FLAIR MR.
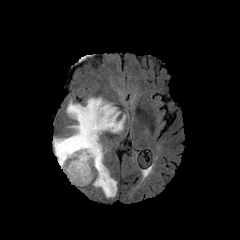
T1-weighted MRI.
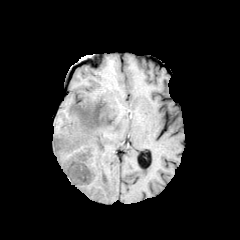
Post-contrast T1-weighted MR.
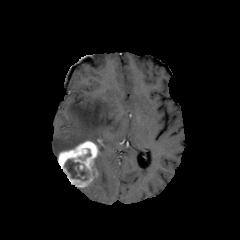
T2-weighted MR.
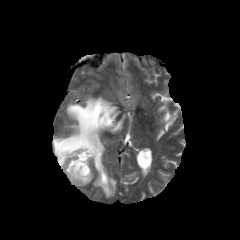
Image size 240x240; Brain
<segmentation>
  <non-enhancing_tumor_core>[65, 159, 79, 178]</non-enhancing_tumor_core>
  <edema>[53, 96, 126, 198]</edema>
  <enhancing_tumor>[58, 141, 97, 187]</enhancing_tumor>
</segmentation>